Head, Field of view 240x240 mm, Slice 94/155
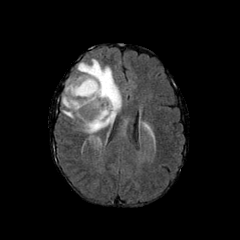
FLAIR MR.
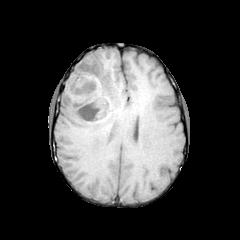
Same slice, T1-weighted MRI.
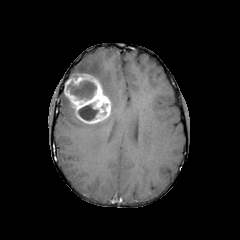
Post-contrast T1-weighted MRI.
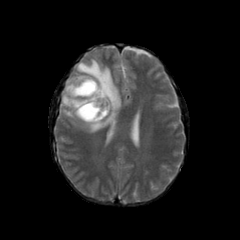
Same slice, T2-weighted MR.
Non-enhancing tumor core — region(67, 80, 96, 99); region(78, 104, 98, 120).
Edema — region(62, 59, 121, 133).
Enhancing tumor — region(64, 73, 110, 123).